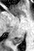

Medial temporal lobe, MRI slice

posterior_hippocampus:
  - rect(11, 32, 24, 45)